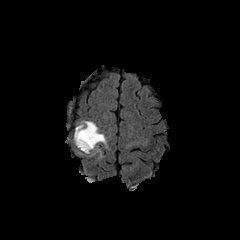
FLAIR magnetic resonance.
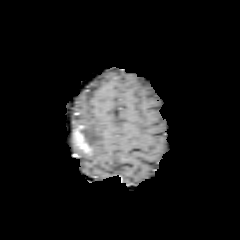
T1-weighted MR image.
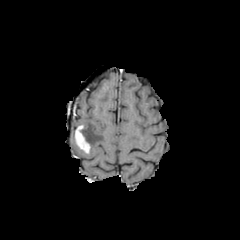
Post-contrast T1-weighted MR of the same slice.
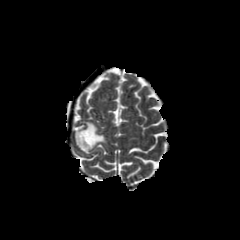
T2-weighted magnetic resonance.
The non-enhancing tumor core appears at bbox(81, 130, 93, 147). The enhancing tumor lies within bbox(75, 125, 90, 153). The edema is located at bbox(82, 121, 106, 153).